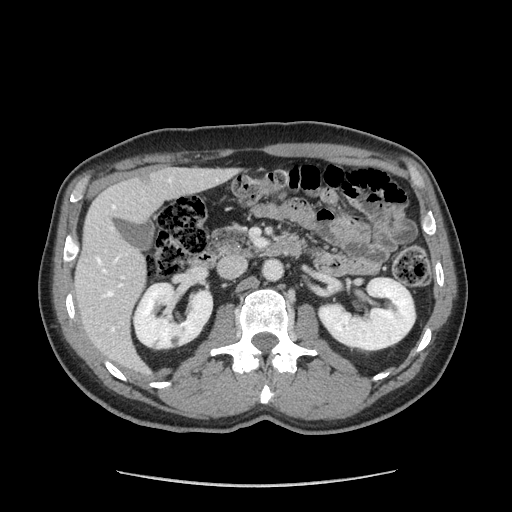

CT.

Pancreas — 208:229:256:255.